CT scan slice; Field of view 404 mm wide, 0.70 mm slice spacing; Liver 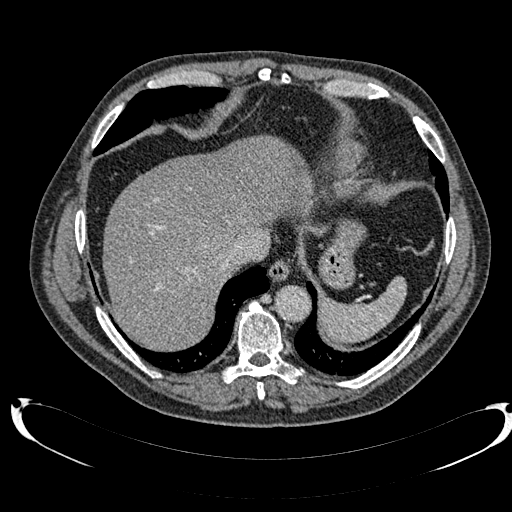 The focal liver lesion is located at (160, 150, 236, 215). The liver is located at (103, 136, 311, 349).